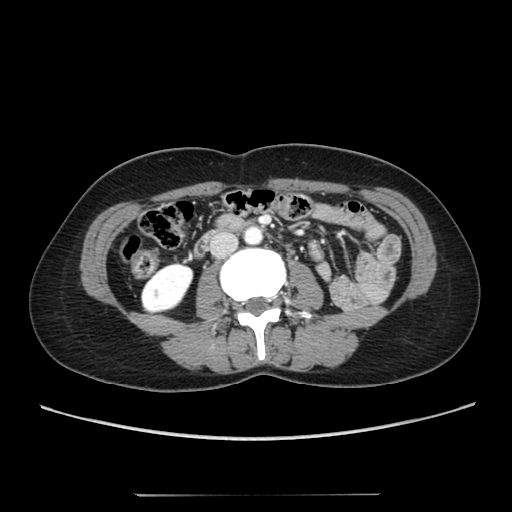 CT scan slice, Abdomen

• kidney: <bbox>142, 265, 191, 310</bbox>